FLAIR MRI.
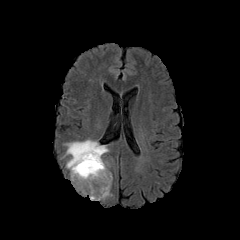
T1-weighted MR image.
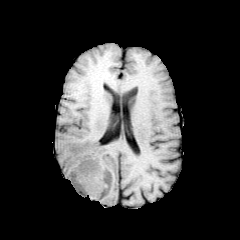
Post-contrast T1-weighted MRI.
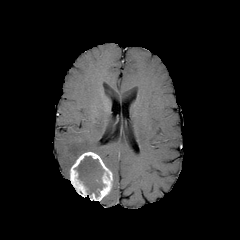
T2-weighted MR image.
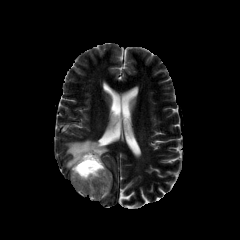
Brain
<segmentation>
  <enhancing_tumor>(left=70, top=152, right=112, bottom=200)</enhancing_tumor>
  <non-enhancing_tumor_core>(left=75, top=156, right=103, bottom=194)</non-enhancing_tumor_core>
  <edema>(left=64, top=139, right=109, bottom=169)</edema>
</segmentation>